FLAIR MRI.
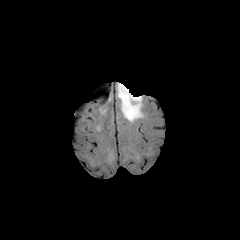
T1-weighted MR.
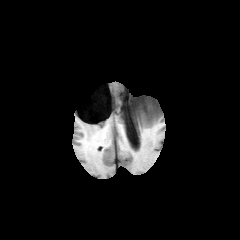
Post-contrast T1-weighted MR.
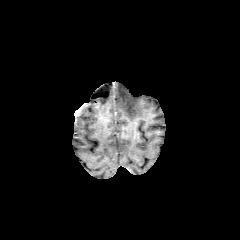
T2-weighted magnetic resonance.
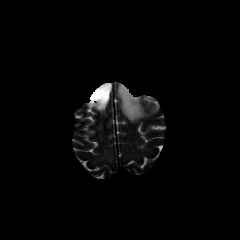
Head
• edema: 117,84,143,121